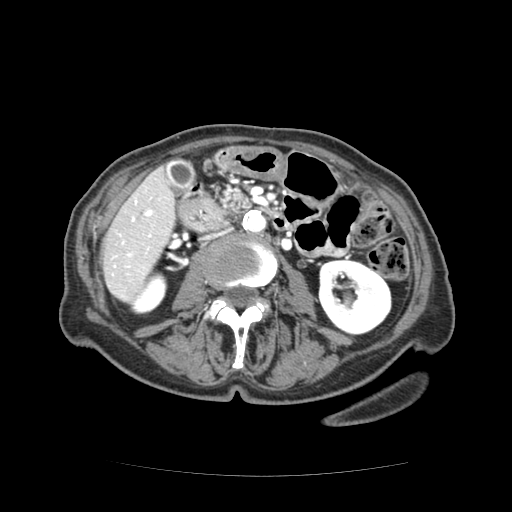

CT scan slice | 512x512 px | Abdomen
* pancreas: 216, 186, 248, 212